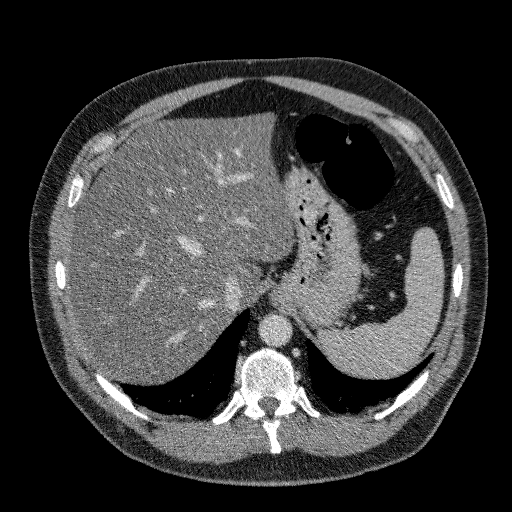

Liver. Computed tomography.
liver: box(70, 113, 292, 383)